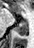 MRI
<segmentation>
  <posterior_hippocampus>box(14, 22, 27, 35)</posterior_hippocampus>
</segmentation>